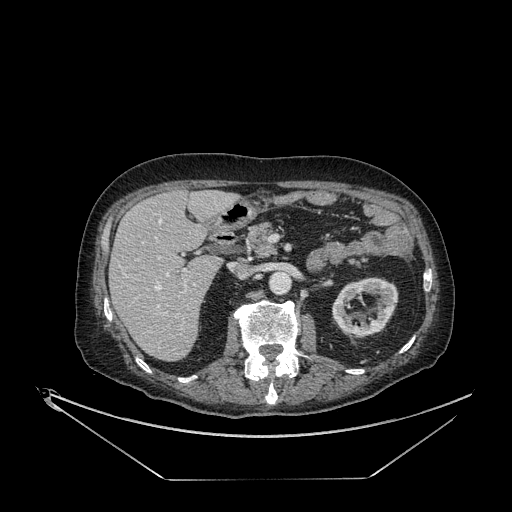

Abdomen | CT scan slice

Liver: bounding box region(109, 191, 237, 361).
Kidney: bounding box region(332, 278, 397, 337).